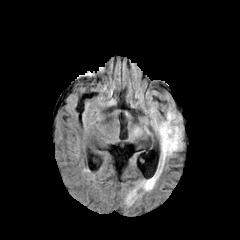
FLAIR MRI.
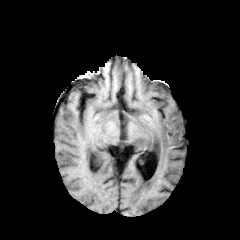
T1-weighted magnetic resonance.
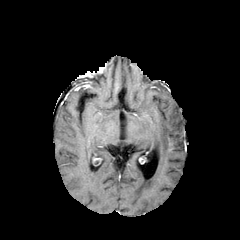
Same slice, post-contrast T1-weighted MR image.
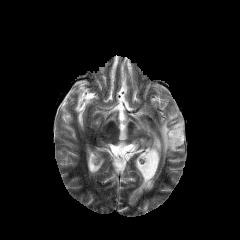
Same slice, T2-weighted MR.
Brain.
The edema lies within rect(129, 107, 183, 203).